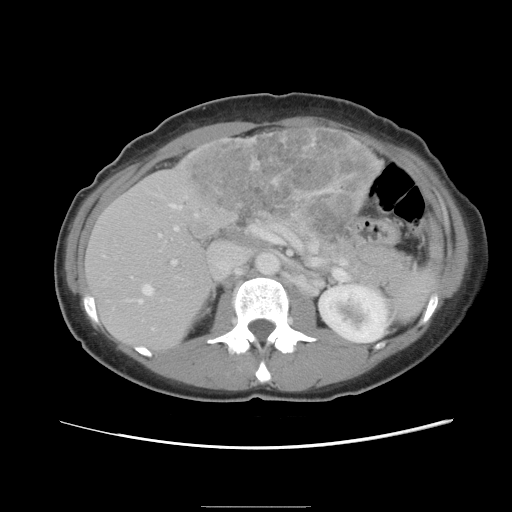
CT slice. Image size 512x512.
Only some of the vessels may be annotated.
<segmentation>
  <liver_tumor>184,128,374,243</liver_tumor>
  <hepatic_vessel>141,283,152,294; 170,203,180,208; 310,257,324,263; 138,299,141,302; 171,260,175,263; 250,221,302,249; 211,242,252,279; 335,269,338,277; 309,241,317,253; 174,226,177,229; 194,213,196,215</hepatic_vessel>
</segmentation>